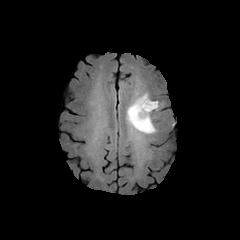
FLAIR MR image.
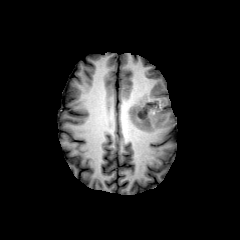
T1-weighted MRI of the same slice.
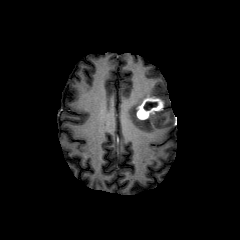
Post-contrast T1-weighted MRI.
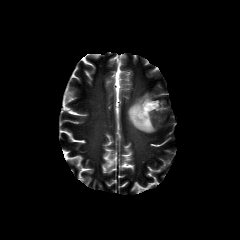
T2-weighted magnetic resonance.
Enhancing tumor: 136 96 163 120.
Non-enhancing tumor core: 144 102 157 110.
Edema: 127 92 161 134.